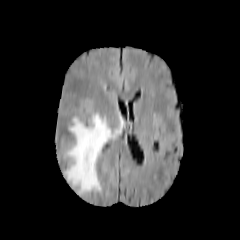
FLAIR magnetic resonance.
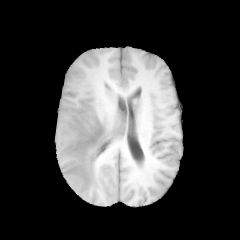
Same slice, T1-weighted magnetic resonance.
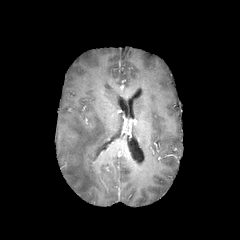
Same slice, post-contrast T1-weighted MR.
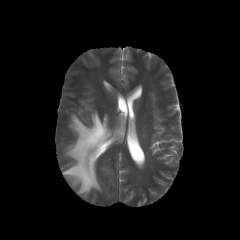
Same slice, T2-weighted magnetic resonance.
The edema is bounded by 63 112 124 193.